Image size 240x240, Field of view 240 mm wide, 1.00 mm slice spacing, Head
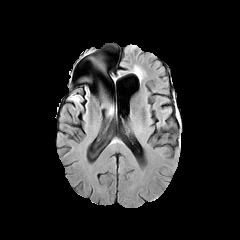
FLAIR MR.
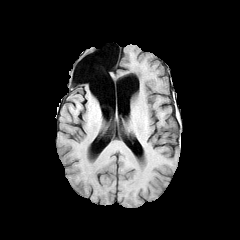
T1-weighted MRI of the same slice.
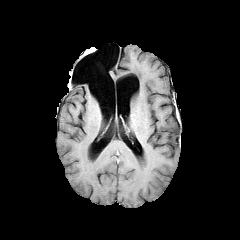
Post-contrast T1-weighted MR image of the same slice.
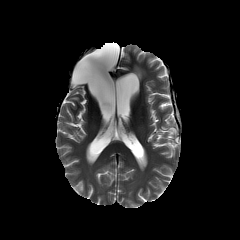
T2-weighted MRI.
non-enhancing_tumor_core:
  - {"x1": 84, "y1": 48, "x2": 95, "y2": 55}
edema:
  - {"x1": 70, "y1": 95, "x2": 82, "y2": 103}